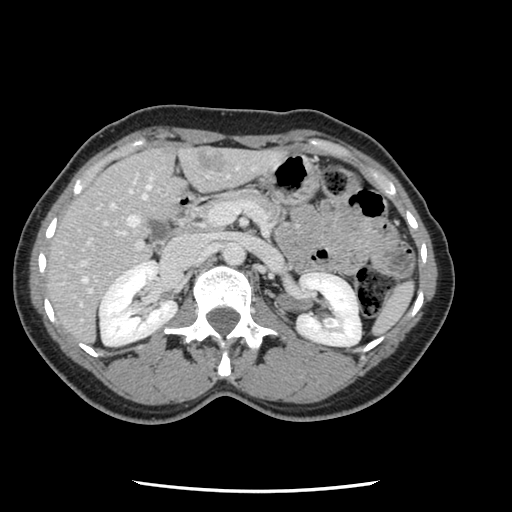

512x512 | CT

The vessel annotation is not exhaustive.
Findings:
- liver tumor: x1=198 y1=153 x2=226 y2=171
- hepatic vessel: x1=135 y1=242 x2=141 y2=247, x1=146 y1=177 x2=152 y2=188, x1=88 y1=240 x2=89 y2=241, x1=110 y1=204 x2=113 y2=207, x1=117 y1=231 x2=122 y2=233, x1=82 y1=277 x2=86 y2=281, x1=142 y1=194 x2=146 y2=197, x1=129 y1=190 x2=131 y2=191, x1=89 y1=289 x2=90 y2=290, x1=81 y1=262 x2=84 y2=263, x1=127 y1=215 x2=138 y2=225